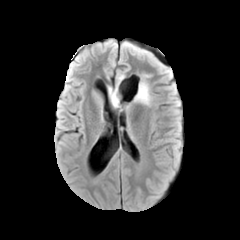
FLAIR MRI.
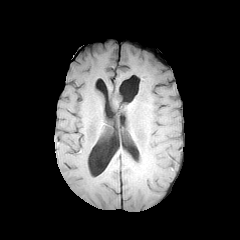
T1-weighted magnetic resonance.
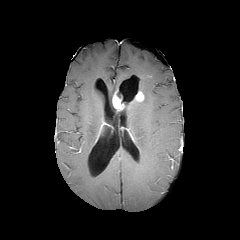
Post-contrast T1-weighted MRI.
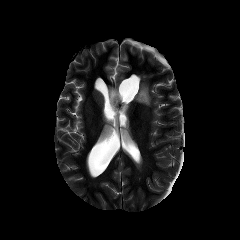
T2-weighted MRI of the same slice.
Head
Edema at box(136, 75, 151, 105); box(108, 71, 129, 104).
Enhancing tumor at box(112, 91, 124, 109); box(136, 92, 143, 101).
Non-enhancing tumor core at box(110, 88, 117, 109).